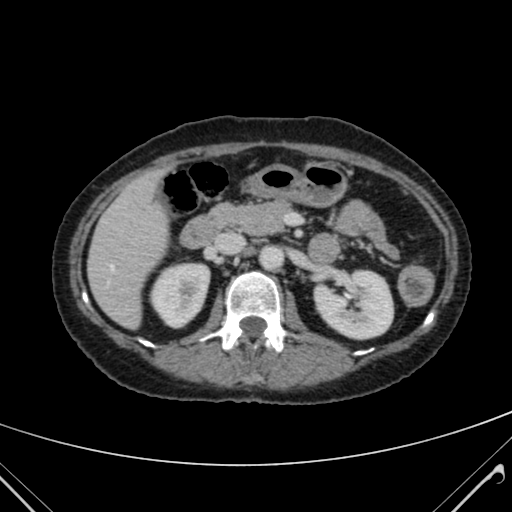
CT image
kidney: box(315, 272, 392, 338); box(153, 265, 208, 325) | liver: box(88, 167, 168, 325)